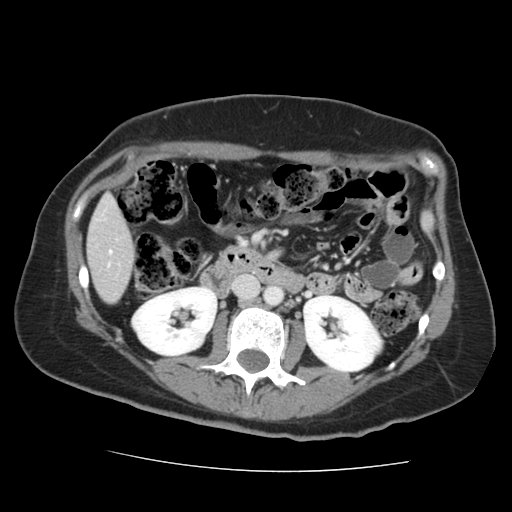

Abdomen. CT scan slice. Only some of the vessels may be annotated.
The hepatic vessel is located at 109, 251, 110, 253.